Brain
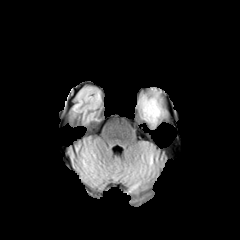
FLAIR MR image.
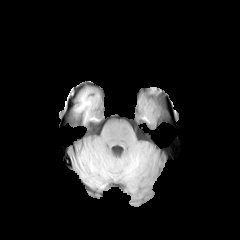
T1-weighted MRI.
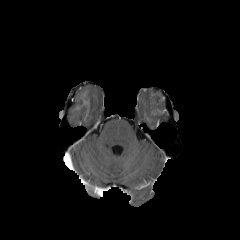
Post-contrast T1-weighted MRI.
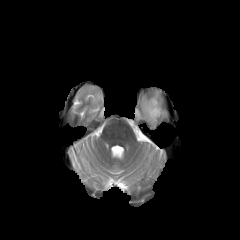
Same slice, T2-weighted MR image.
Edema — (x1=138, y1=95, x2=164, y2=126).
Non-enhancing tumor core — (x1=151, y1=94, x2=166, y2=117).